Head. 240x240.
FLAIR MR image.
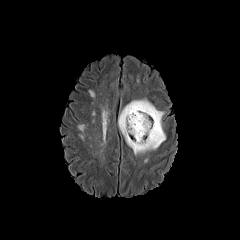
T1-weighted magnetic resonance.
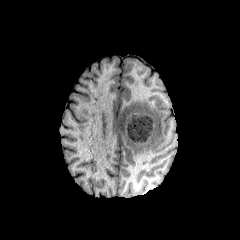
Post-contrast T1-weighted MRI.
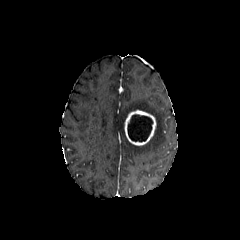
T2-weighted MR.
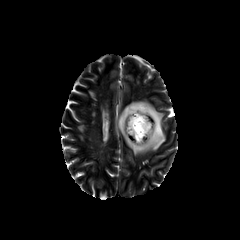
Findings:
* enhancing tumor: box(124, 110, 156, 146)
* non-enhancing tumor core: box(127, 115, 152, 142)
* edema: box(119, 101, 165, 155); box(77, 124, 86, 133)